Slice index 98; Head
FLAIR MRI.
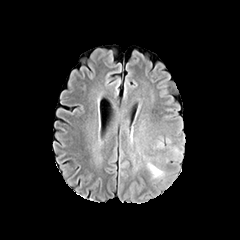
T1-weighted magnetic resonance.
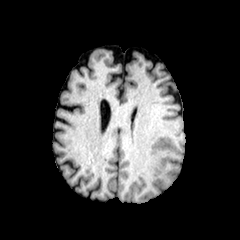
Post-contrast T1-weighted MR.
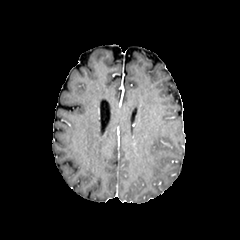
T2-weighted MR image.
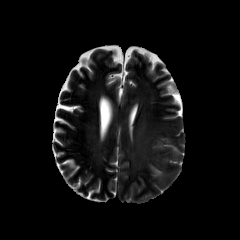
Findings:
• edema: region(148, 163, 163, 177)